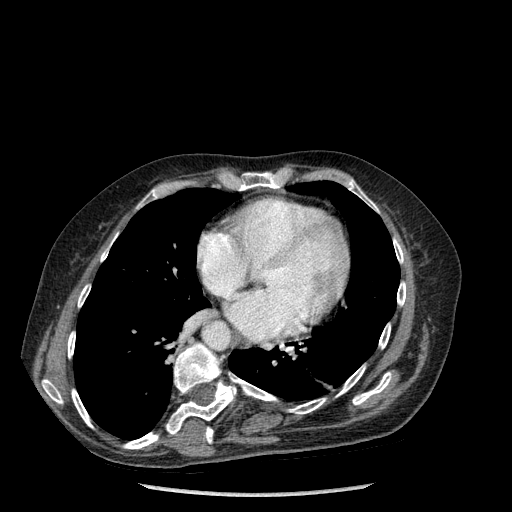 CT slice
lung: left=228, top=181, right=399, bottom=400; left=73, top=188, right=238, bottom=439 | [15/18] bone: left=288, top=398, right=325, bottom=414; left=379, top=323, right=390, bottom=348; left=230, top=375, right=276, bottom=400; left=71, top=389, right=93, bottom=428; left=336, top=365, right=365, bottom=396; left=347, top=179, right=378, bottom=212; left=229, top=171, right=286, bottom=190; left=137, top=189, right=158, bottom=208; left=78, top=284, right=90, bottom=307; left=123, top=432, right=158, bottom=449; left=100, top=233, right=117, bottom=261; left=393, top=238, right=403, bottom=263; left=353, top=372, right=391, bottom=404; left=166, top=343, right=236, bottom=434; left=42, top=379, right=63, bottom=403